Brain, 240x240 px
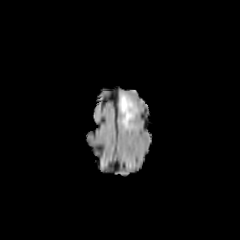
FLAIR MR image.
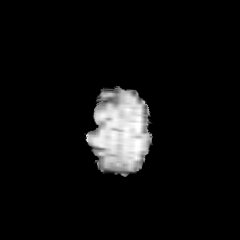
T1-weighted MR image.
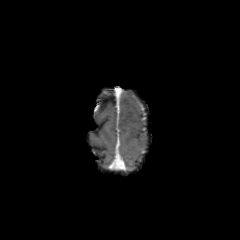
Post-contrast T1-weighted MR.
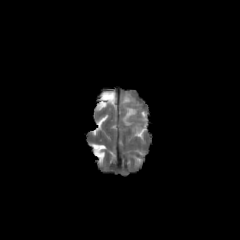
T2-weighted MRI.
<segmentation>
  <edema>[x1=120, y1=95, x2=135, y2=128]</edema>
</segmentation>